Slice 58/155
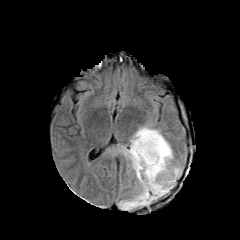
FLAIR MR.
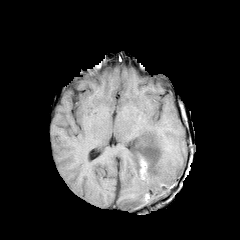
T1-weighted MRI.
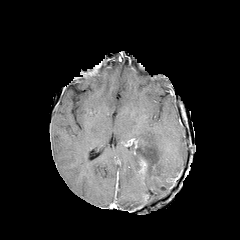
Same slice, post-contrast T1-weighted MR image.
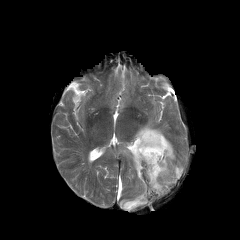
Same slice, T2-weighted MR.
• non-enhancing tumor core: left=129, top=139, right=138, bottom=153
• edema: left=118, top=121, right=182, bottom=210